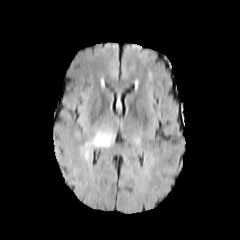
FLAIR MR image.
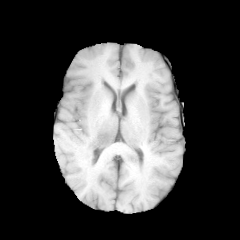
T1-weighted MRI of the same slice.
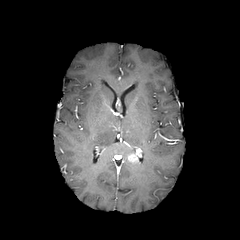
Post-contrast T1-weighted MR image.
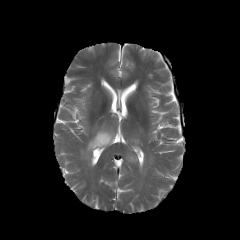
T2-weighted magnetic resonance of the same slice.
240x240; Brain
Enhancing tumor: bounding box (left=127, top=153, right=139, bottom=164).
Edema: bounding box (left=85, top=130, right=114, bottom=152).